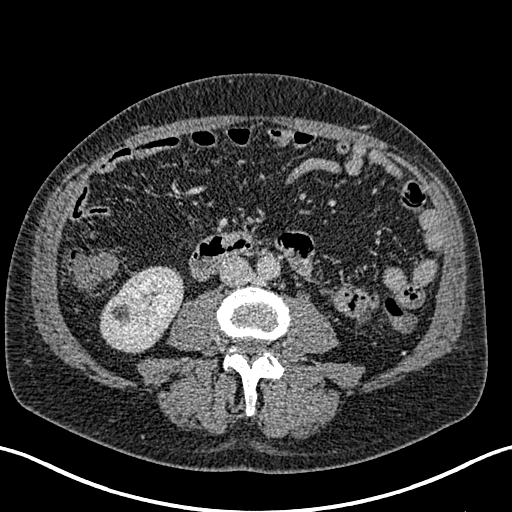
CT | Abdomen
* kidney: bbox=[101, 267, 182, 351]